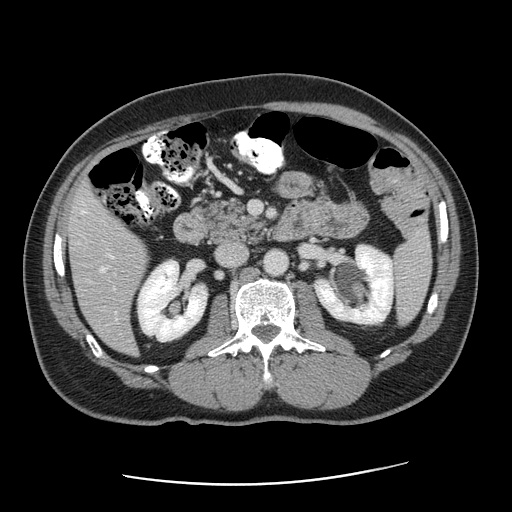 CT image. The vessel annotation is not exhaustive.
{
  "hepatic_vessel": [
    "82,211,84,212",
    "101,267,105,271"
  ]
}